CT image. Slice 39/86.

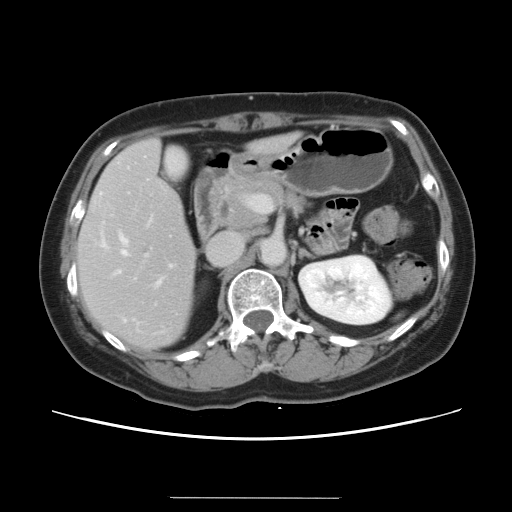

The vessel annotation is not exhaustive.
Annotated regions:
- hepatic vessel: (119,235,127,244), (113,270,120,275), (169,265,172,267), (123,319,125,322), (144,254,148,257), (102,222,103,224), (132,319,139,330), (100,238,105,246), (148,218,151,224), (134,278,135,280), (156,279,161,285), (121,249,127,255)